FLAIR MR.
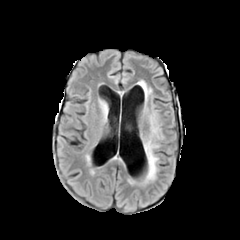
T1-weighted MRI.
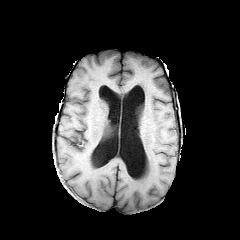
Post-contrast T1-weighted MR image.
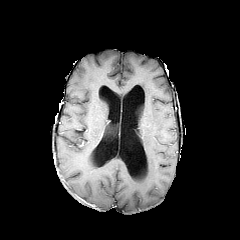
T2-weighted magnetic resonance.
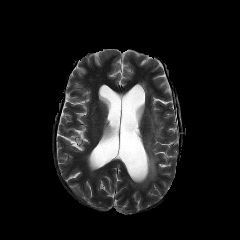
Head | Image size 240x240
{"edema": ["141 134 158 182", "149 106 161 139", "138 81 151 111"]}